Head
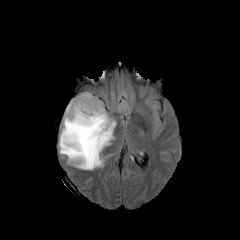
FLAIR magnetic resonance.
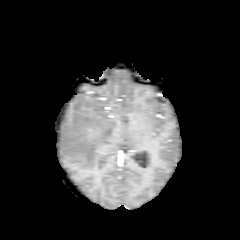
T1-weighted MR of the same slice.
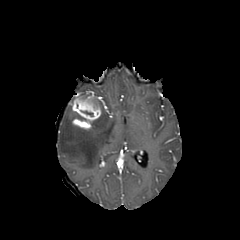
Post-contrast T1-weighted magnetic resonance.
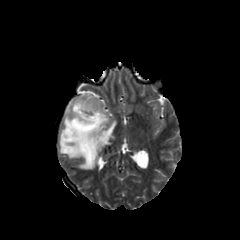
T2-weighted MR.
- edema: 59 105 115 169
- enhancing tumor: 69 95 101 128